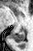
Magnetic resonance; Medial temporal lobe
posterior hippocampus: bbox=[10, 31, 25, 42]